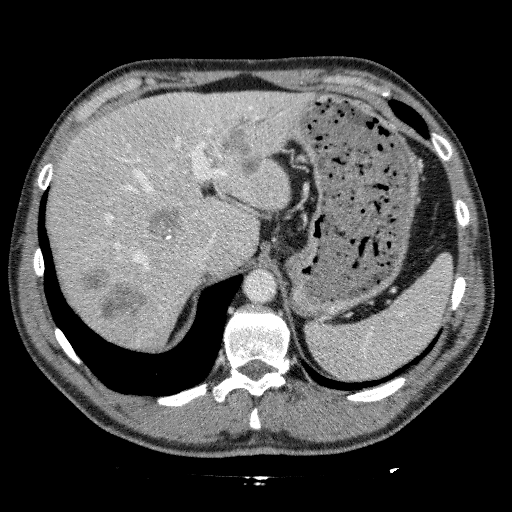

CT slice | Abdomen

Liver: box(48, 90, 313, 349).
Liver lesion: box(76, 267, 111, 293); box(98, 279, 152, 323); box(145, 206, 185, 244); box(217, 116, 251, 154); box(237, 155, 264, 177).